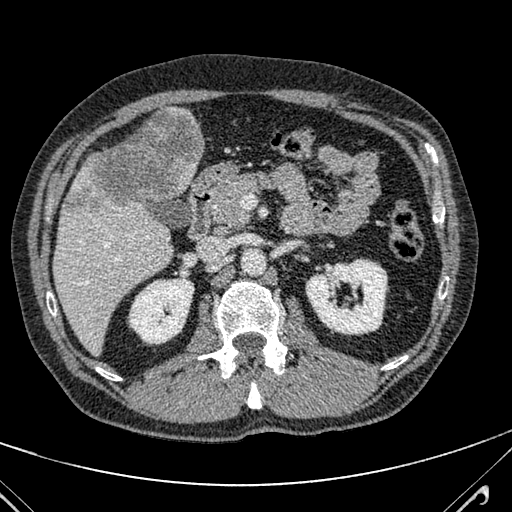

CT | Abdomen
Liver lesion = l=66, t=109, r=200, b=210.
Liver = l=70, t=157, r=91, b=193; l=172, t=159, r=198, b=194; l=53, t=199, r=171, b=352.